512x512 | CT 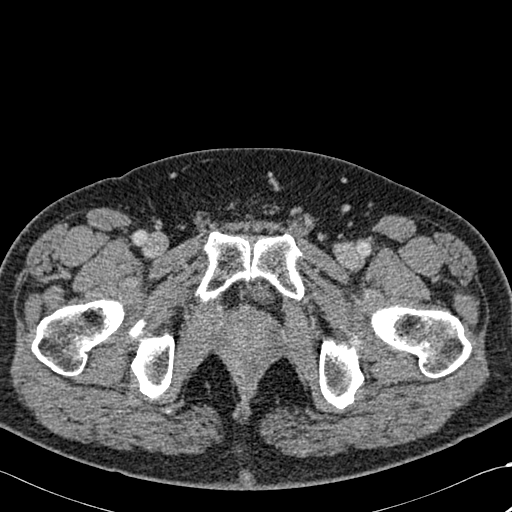

Bone = rect(371, 305, 471, 377); rect(198, 232, 304, 300); rect(31, 299, 124, 375); rect(130, 320, 174, 398); rect(319, 339, 363, 409).